Computed tomography | 512x512 px | Abdomen | Slice 35 of 101

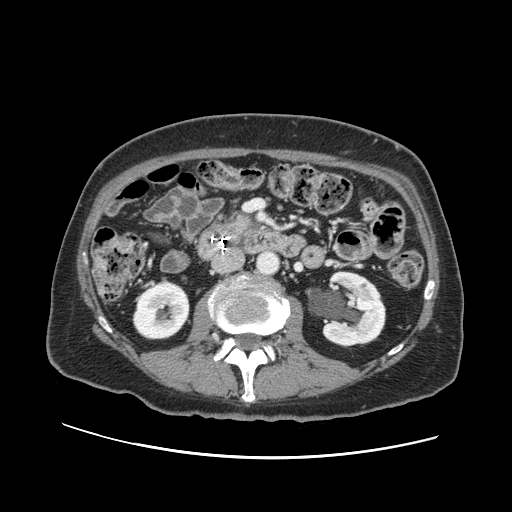 <segmentation>
  <pancreatic_tumor>x1=234 y1=216 x2=250 y2=230</pancreatic_tumor>
  <pancreas>x1=221 y1=211 x2=255 y2=239</pancreas>
</segmentation>